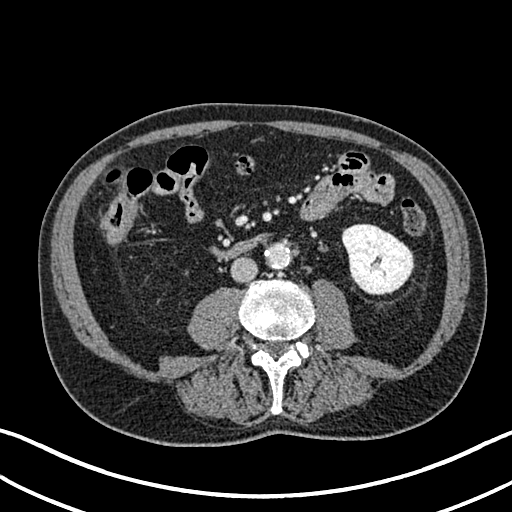
Image size 512x512 | CT image
kidney:
  - region(342, 224, 412, 293)